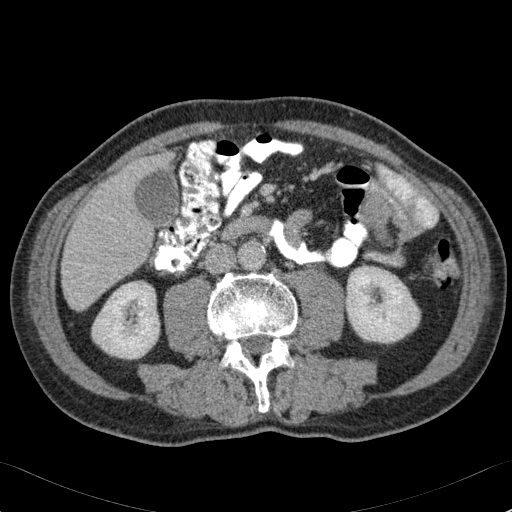

CT slice
Liver: bounding box 144, 156, 169, 173; 62, 160, 153, 308.
Kidney: bounding box 346, 266, 419, 342; 92, 282, 159, 358.